Image width 240 mm; Head; 240x240
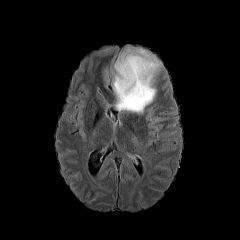
FLAIR magnetic resonance.
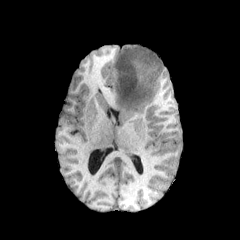
T1-weighted MR image.
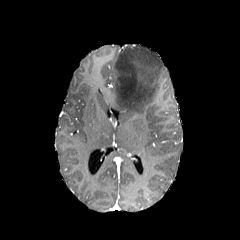
Post-contrast T1-weighted MR image.
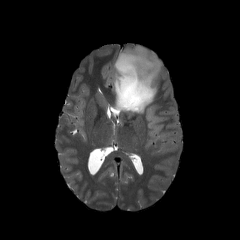
T2-weighted magnetic resonance.
The edema appears at <box>111,48,159,114</box>.